CT slice | Liver | Field of view 378x378 mm | Slice 411 of 841 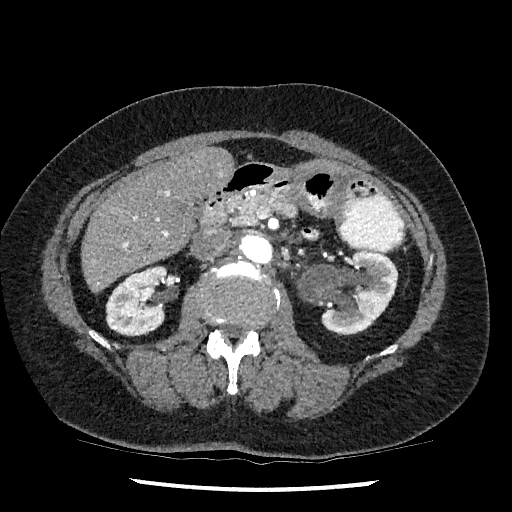

kidney: <bbox>106, 267, 176, 335</bbox>, <bbox>322, 250, 397, 333</bbox> | liver: <bbox>82, 147, 234, 292</bbox>, <bbox>299, 162, 350, 176</bbox>